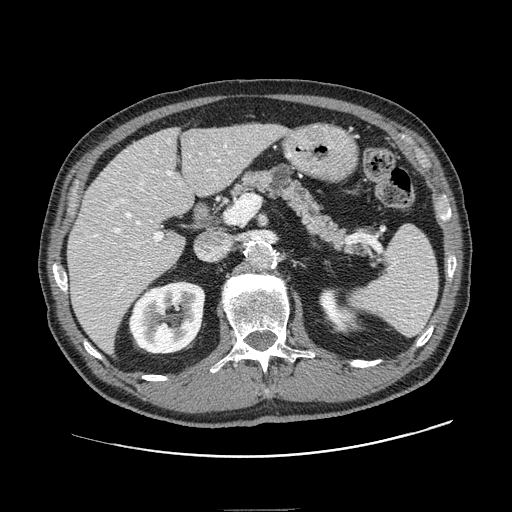

CT slice, Abdomen

pancreatic_tumor:
  - x1=270 y1=166 x2=290 y2=190
pancreas:
  - x1=229 y1=164 x2=376 y2=256